Liver, CT scan slice 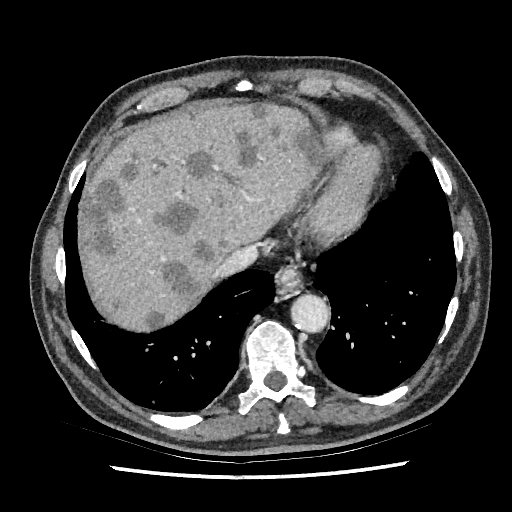 The liver is bounded by (80, 104, 317, 330). The most prominent 15 hepatic lesion regions (of 17) are bounded by (122, 151, 138, 180), (251, 104, 266, 118), (112, 300, 121, 311), (294, 127, 319, 169), (161, 259, 205, 305), (145, 312, 163, 328), (210, 188, 224, 207), (193, 241, 216, 261), (278, 142, 288, 151), (237, 130, 256, 168), (218, 238, 227, 246), (186, 149, 214, 178), (268, 128, 279, 139), (80, 178, 123, 254), (154, 200, 200, 232).